Slice 60 of 155; Field of view 240x240 mm; Brain
FLAIR MR image.
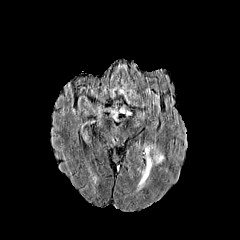
T1-weighted MR image.
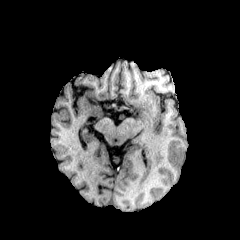
Post-contrast T1-weighted MRI.
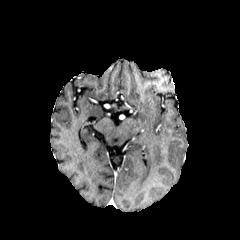
T2-weighted MR image.
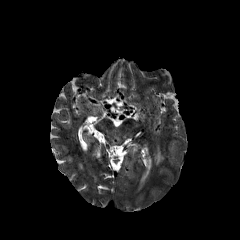
edema:
  - region(136, 144, 164, 192)